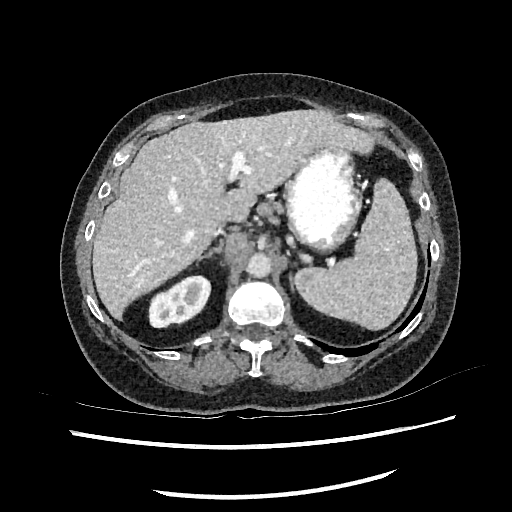 CT scan slice

The liver appears at <bbox>92, 109, 374, 318</bbox>. The kidney lies within <bbox>150, 276, 210, 327</bbox>.